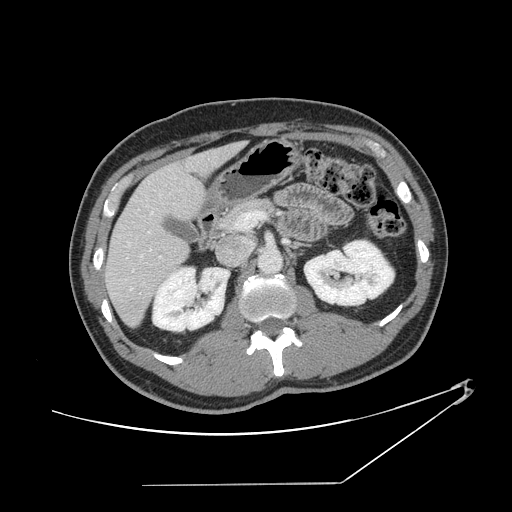
CT slice
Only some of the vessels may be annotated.
{"hepatic_vessel": ["130, 288, 131, 289", "140, 255, 142, 256", "151, 212, 152, 214", "127, 255, 127, 258", "127, 243, 130, 246"]}